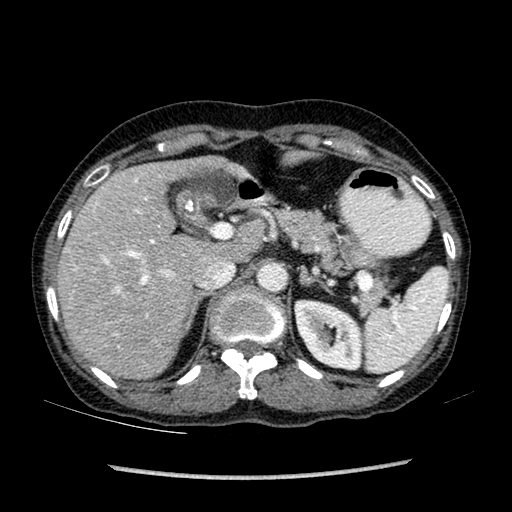 Computed tomography. liver: (x1=58, y1=165, x2=203, y2=376), (x1=215, y1=224, x2=264, y2=259) | kidney: (x1=295, y1=301, x2=360, y2=368)